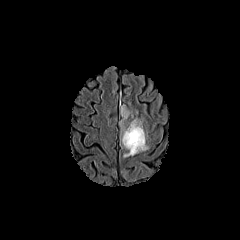
FLAIR MR.
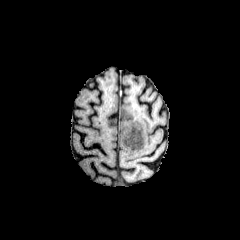
T1-weighted MR.
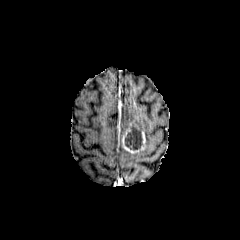
Post-contrast T1-weighted magnetic resonance of the same slice.
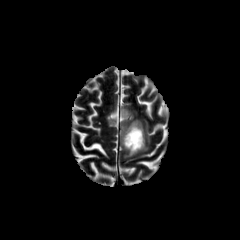
T2-weighted MR.
Non-enhancing tumor core = <box>124,123,143,150</box>.
Edema = <box>120,105,129,117</box>.
Enhancing tumor = <box>140,130,146,150</box>, <box>121,128,139,154</box>.